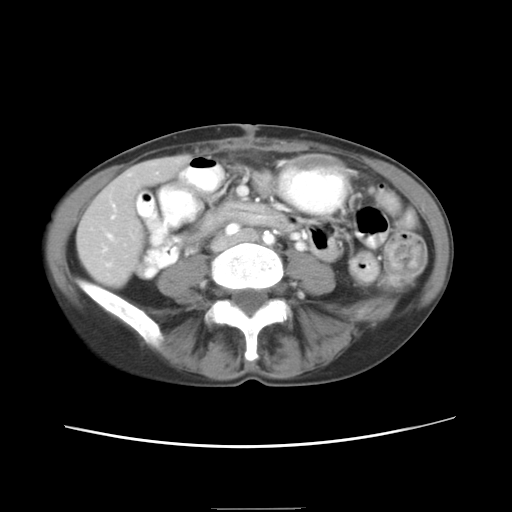
Computed tomography, 512x512 px, Abdomen
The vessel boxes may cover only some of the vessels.
2 hepatic vessel regions are bounded by 106 263 110 265, 112 215 114 217.